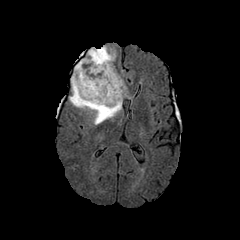
FLAIR MRI.
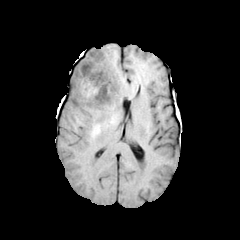
T1-weighted MRI.
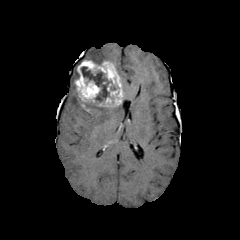
Post-contrast T1-weighted MR image.
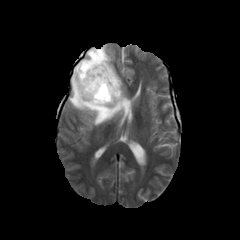
T2-weighted MR.
Brain.
edema:
  - (69, 76, 122, 125)
  - (85, 46, 115, 63)
non-enhancing_tumor_core:
  - (81, 67, 108, 101)
enhancing_tumor:
  - (73, 57, 122, 106)